37x48. Medial temporal lobe. MRI slice.

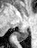 Annotated regions:
- posterior hippocampus: {"x1": 17, "y1": 27, "x2": 29, "y2": 40}